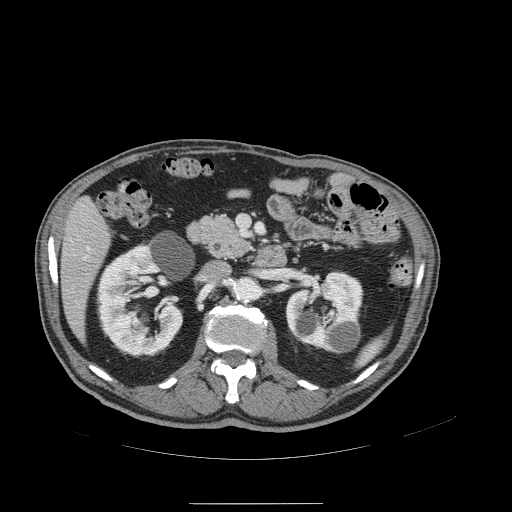
Image size 512x512; Computed tomography
<segmentation>
  <pancreas>(left=199, top=213, right=253, bottom=263)</pancreas>
</segmentation>